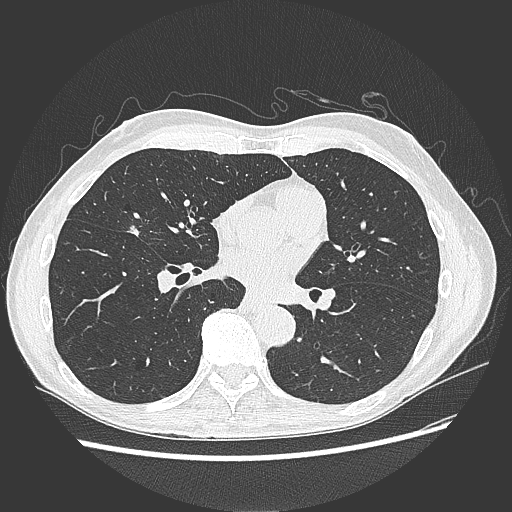
CT | 512x512 | Thorax
Findings:
* lung tumor: box(127, 225, 140, 237)